CT scan slice
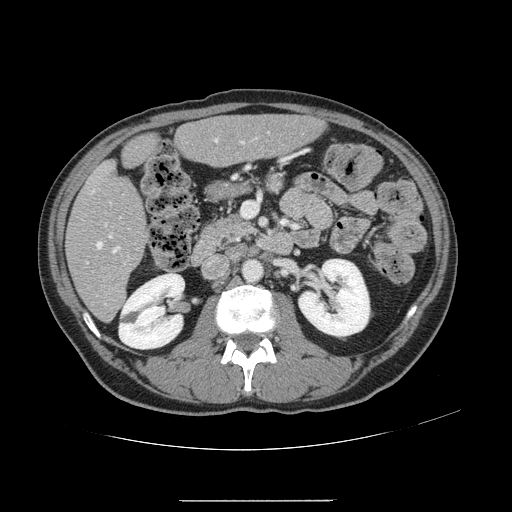 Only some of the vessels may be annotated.
hepatic_vessel:
  - <box>90,190,94,194</box>
  - <box>106,222,106,225</box>
  - <box>109,234,111,236</box>
  - <box>105,303,106,305</box>
  - <box>215,138,217,141</box>
  - <box>113,247,119,252</box>
  - <box>96,242,101,248</box>
  - <box>241,142,243,143</box>